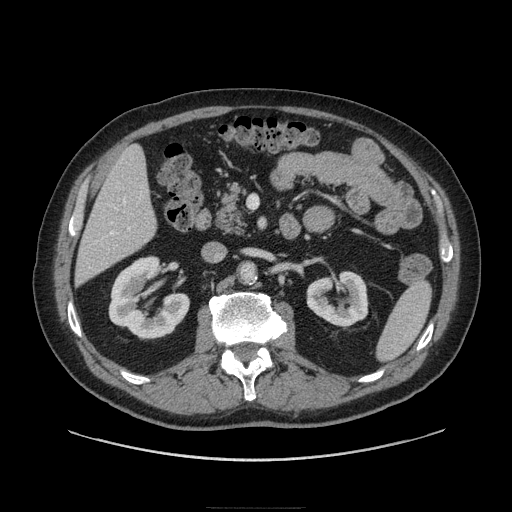 512x512 px | Computed tomography
The pancreas is bounded by 213,182,248,234.